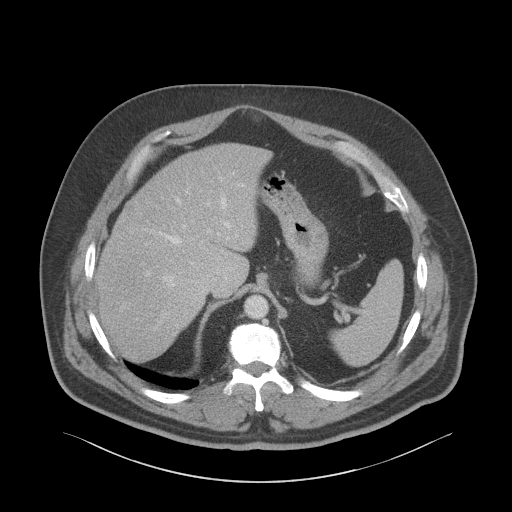

CT scan slice
Liver: x1=96 y1=144 x2=268 y2=360.
Focal liver lesion: x1=125 y1=204 x2=134 y2=211.